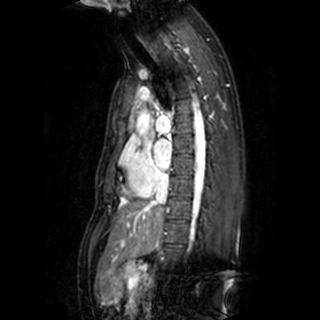
MRI. Annotated regions:
- left atrium: region(153, 139, 171, 169)